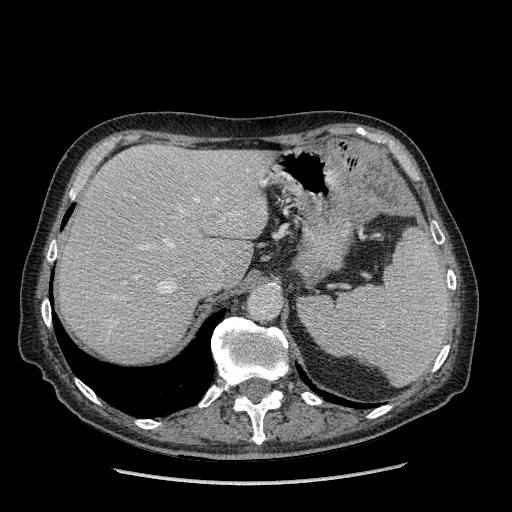 Abdomen. CT slice.
<segmentation>
  <liver>59:145:273:364</liver>
</segmentation>